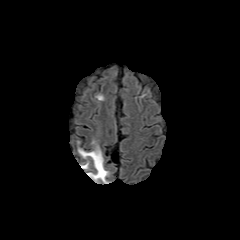
FLAIR MRI.
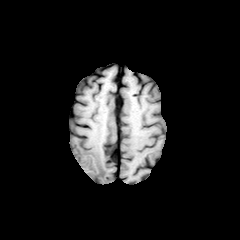
Same slice, T1-weighted magnetic resonance.
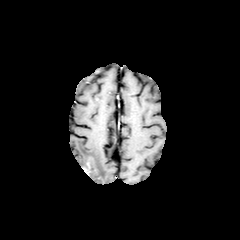
Post-contrast T1-weighted MRI of the same slice.
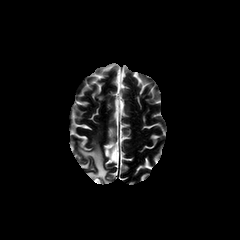
T2-weighted MRI.
240x240 px
• edema: <bbox>78, 146, 109, 182</bbox>